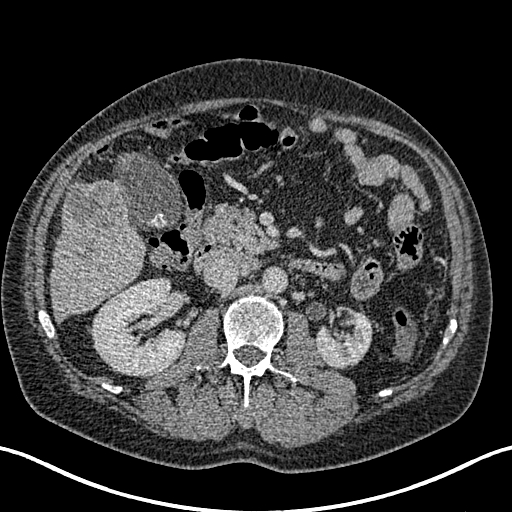 CT image

kidney:
  - 93:279:184:375
  - 317:312:371:367
liver:
  - 50:180:145:323
hepatic_lesion:
  - 78:236:99:260
  - 65:184:118:230